CT slice | Abdomen | Slice 318 of 574
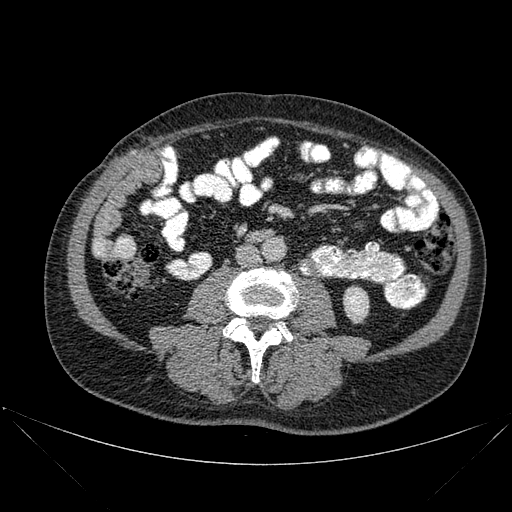

<segmentation>
  <kidney><bbox>343, 287, 368, 322</bbox></kidney>
  <bone><bbox>223, 268, 296, 382</bbox></bone>
</segmentation>